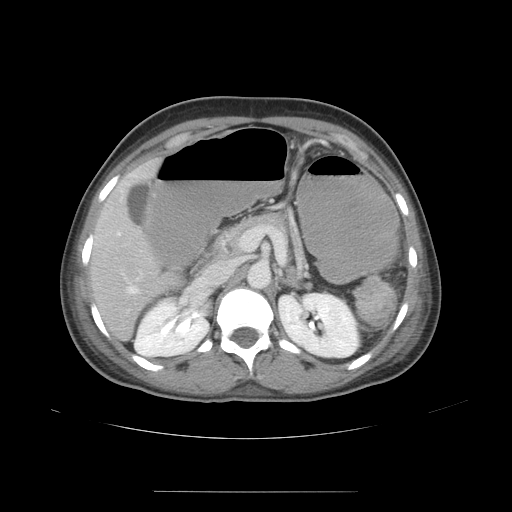
CT image. 512x512 px. Colon tumor — [x1=353, y1=275, x2=396, y2=326].